Image width 398 mm, Liver, 512x512, CT slice
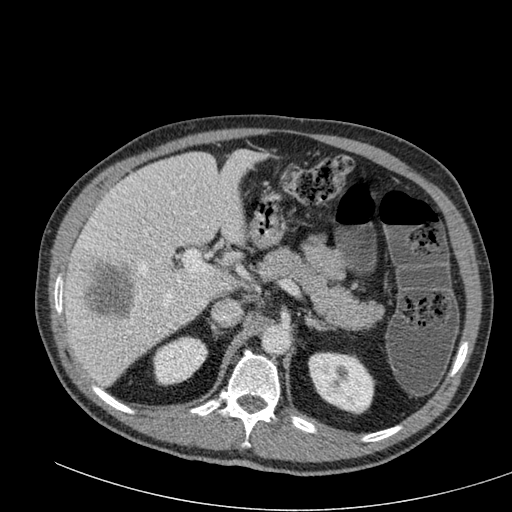

Focal liver lesion: bounding box (86, 261, 134, 318).
Liver: bounding box (61, 150, 266, 386), (218, 251, 241, 265), (214, 238, 223, 250).
Kidney: bounding box (309, 353, 372, 411), (154, 338, 204, 382).